Slice 152/245, Computed tomography 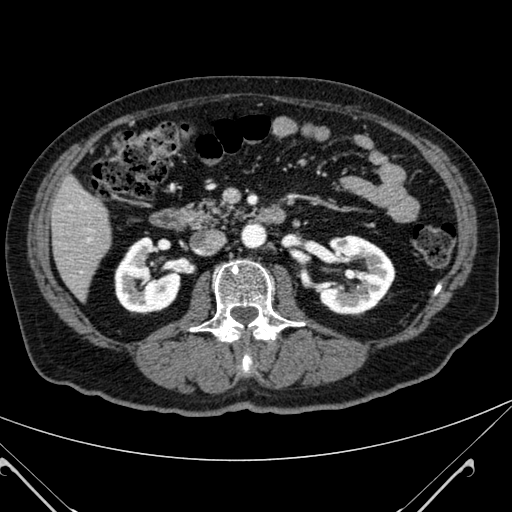

{"liver": ["(51, 178, 109, 296)"], "kidney": ["(116, 238, 179, 311)", "(317, 236, 393, 312)"]}